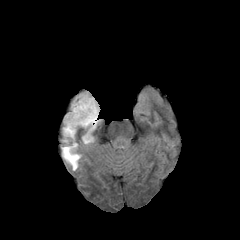
FLAIR MR.
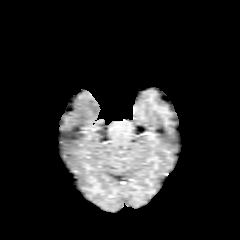
Same slice, T1-weighted MRI.
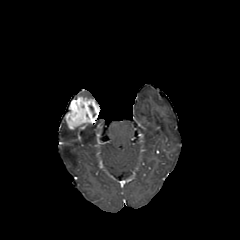
Post-contrast T1-weighted MR image of the same slice.
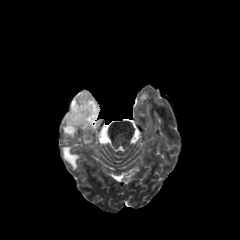
Same slice, T2-weighted MRI.
Brain | Image size 240x240
Edema: x1=61 y1=142 x2=81 y2=170, x1=63 y1=123 x2=75 y2=139, x1=82 y1=119 x2=101 y2=143.
Enhancing tumor: x1=64 y1=91 x2=99 y2=129.